Computed tomography | Abdomen | Slice 129 of 154
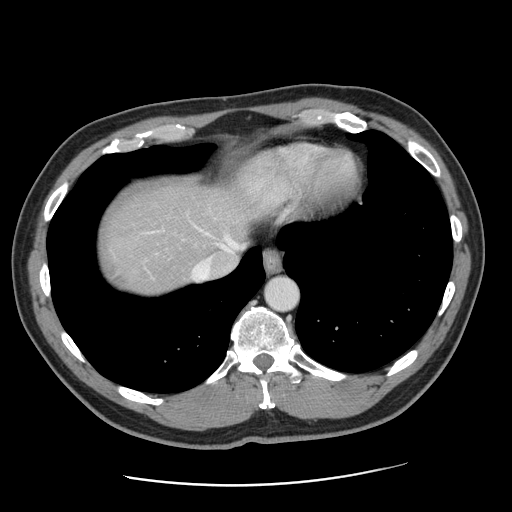 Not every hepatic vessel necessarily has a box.
<segmentation>
  <hepatic_vessel>192, 236, 245, 280; 155, 229, 164, 231</hepatic_vessel>
</segmentation>